FLAIR MR.
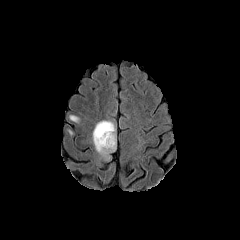
T1-weighted magnetic resonance.
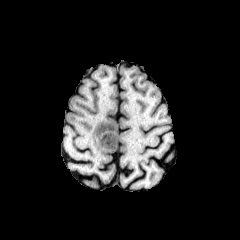
Post-contrast T1-weighted MRI.
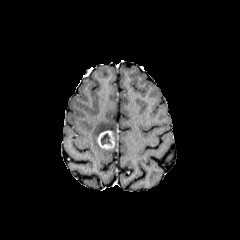
T2-weighted MRI.
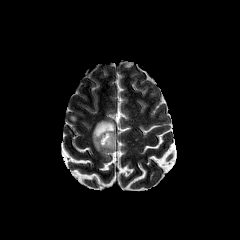
Brain
Enhancing tumor: bounding box (left=97, top=131, right=116, bottom=150).
Non-enhancing tumor core: bounding box (left=101, top=133, right=112, bottom=145).
Edema: bounding box (left=93, top=120, right=116, bottom=158).